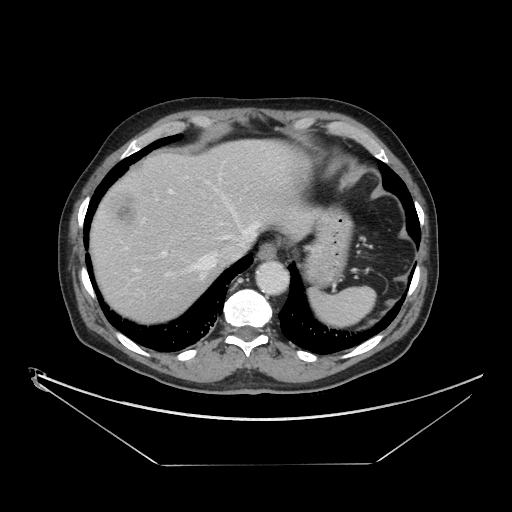

Image size 512x512. CT scan slice. Liver.

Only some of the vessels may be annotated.
Segmented structures:
• liver tumor: rect(107, 194, 140, 228)
• hepatic vessel: rect(220, 223, 221, 224); rect(256, 222, 258, 225); rect(162, 252, 166, 256); rect(142, 218, 144, 222); rect(169, 190, 172, 193); rect(125, 247, 126, 248); rect(213, 187, 215, 189); rect(132, 269, 137, 270); rect(223, 235, 230, 239); rect(165, 273, 168, 276); rect(194, 252, 217, 277); rect(242, 226, 255, 238); rect(233, 214, 235, 216)